CT scan slice | Liver | 512x512 px | Slice index 73

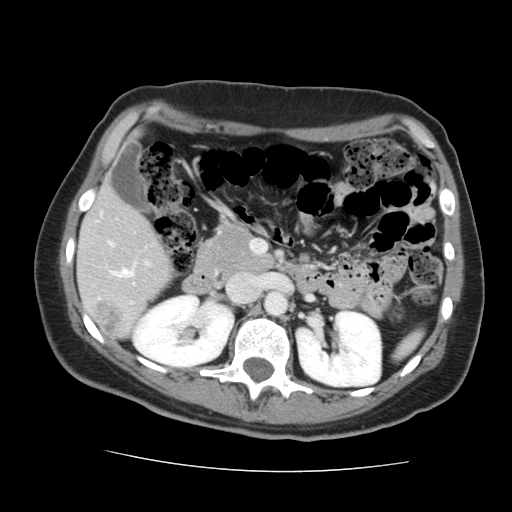
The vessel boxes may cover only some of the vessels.
{
  "hepatic_vessel": [
    "[x1=145, y1=262, x2=147, y2=264]",
    "[x1=112, y1=268, x2=133, y2=277]",
    "[x1=108, y1=242, x2=112, y2=245]"
  ],
  "liver_tumor": [
    "[x1=97, y1=300, x2=119, y2=333]"
  ]
}